Slice 103/155; 240x240 px
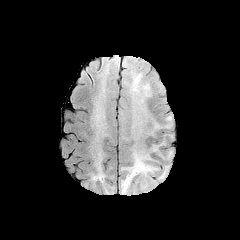
FLAIR magnetic resonance.
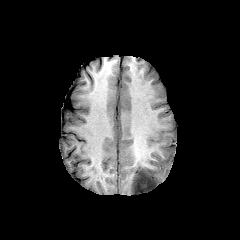
Same slice, T1-weighted MRI.
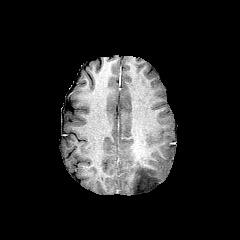
Same slice, post-contrast T1-weighted MRI.
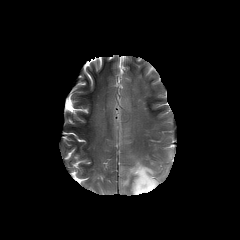
T2-weighted MRI.
Non-enhancing tumor core — (132, 166, 155, 191).
Edema — (121, 155, 157, 193).